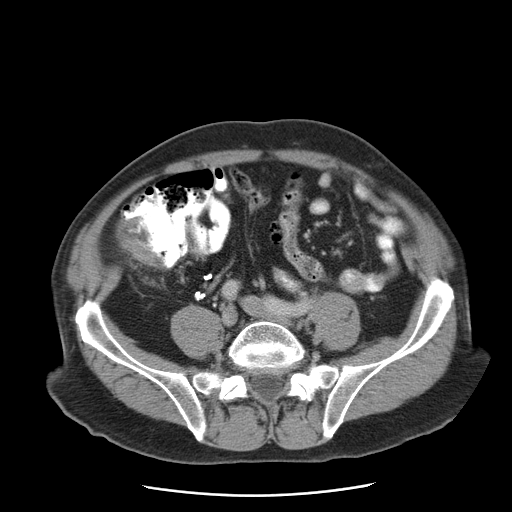 CT slice, Image size 512x512

{
  "colon_tumor": [
    "115,217,163,267"
  ]
}